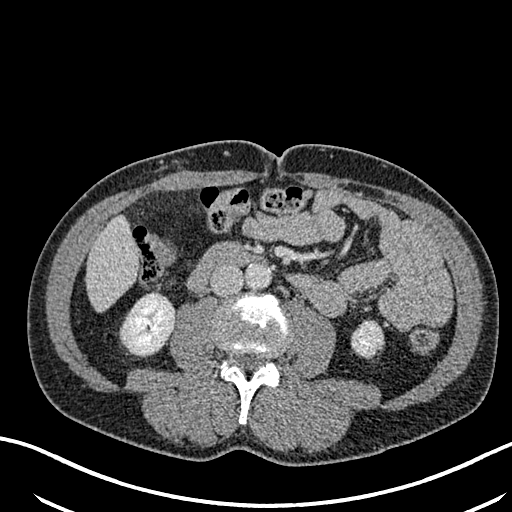
Abdomen. CT scan slice.

Segmented structures:
* liver: box(86, 216, 137, 311)
* kidney: box(121, 294, 174, 354); box(352, 322, 382, 355)